Slice index 27, CT image, 512x512 px
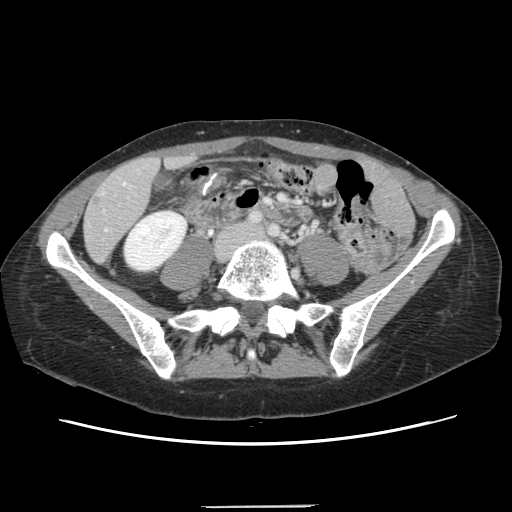 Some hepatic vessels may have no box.
2 hepatic vessel regions are bounded by (123, 182, 125, 185), (105, 228, 106, 230).